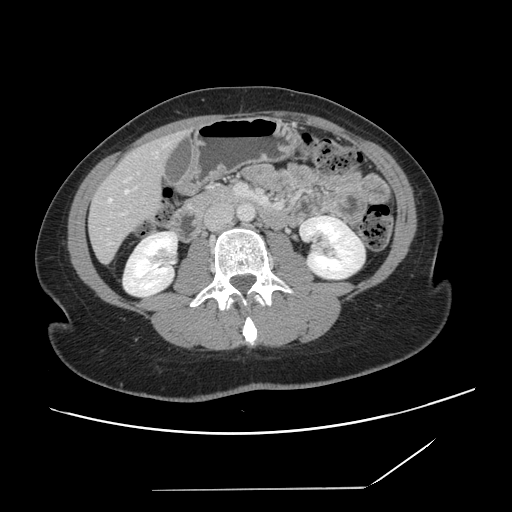

CT slice. Abdomen. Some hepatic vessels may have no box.
hepatic vessel: bbox=[156, 152, 157, 157]; bbox=[108, 199, 111, 201]; bbox=[123, 178, 130, 182]; bbox=[126, 189, 128, 193]; bbox=[134, 187, 135, 189]; bbox=[121, 212, 126, 214]